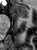
Medial temporal lobe; MR image; 37x50 px
{"anterior_hippocampus": ["rect(12, 5, 27, 19)"]}